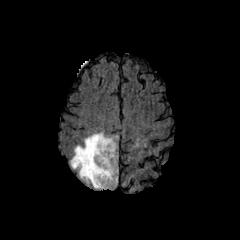
FLAIR MR.
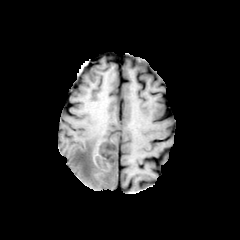
T1-weighted MRI.
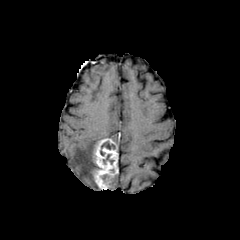
Post-contrast T1-weighted magnetic resonance.
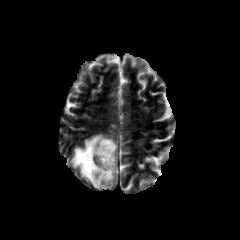
Same slice, T2-weighted MRI.
Brain
The enhancing tumor is located at bbox=[92, 138, 118, 189]. The non-enhancing tumor core is bounded by bbox=[102, 142, 114, 149]. The edema is located at bbox=[70, 132, 107, 188].